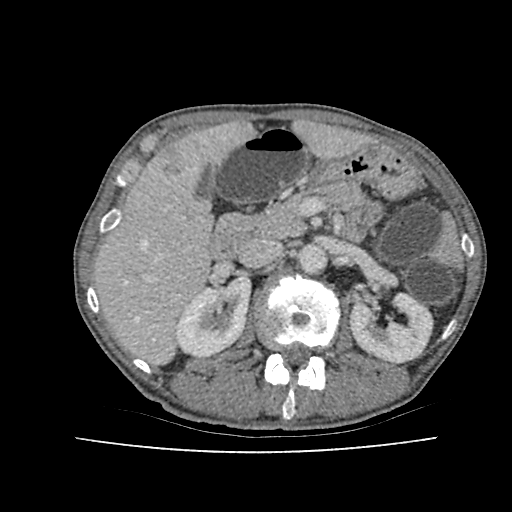
512x512 | CT slice | Abdomen
{"kidney": ["176:277:250:356", "351:294:431:362"], "liver": ["297:124:365:154", "97:123:252:361"], "focal_liver_lesion": ["164:150:184:175"]}